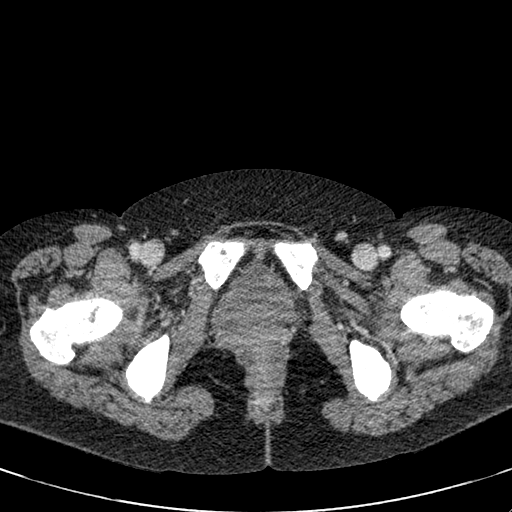

512x512 px; CT slice

{"urinary_bladder": ["(left=210, top=263, right=307, bottom=335)"]}